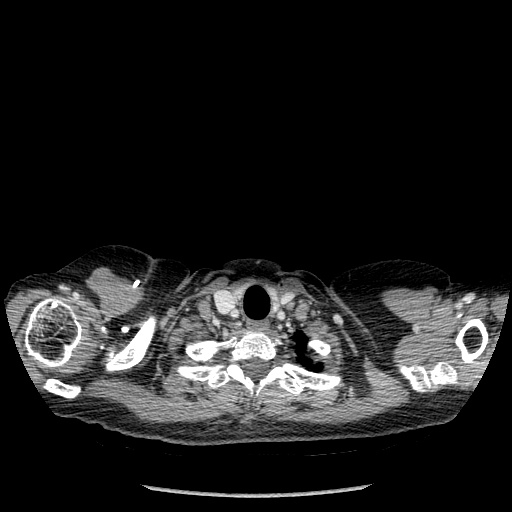

CT slice, Thorax, 512x512
Annotated regions:
• bone: 105, 316, 156, 371; 308, 339, 330, 356; 176, 329, 340, 397; 399, 362, 458, 391; 455, 318, 488, 367; 25, 297, 83, 367; 43, 379, 80, 398
• lung: 244, 286, 269, 318; 294, 332, 321, 370